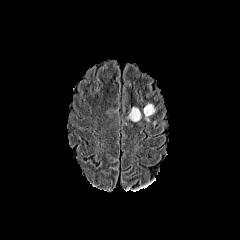
FLAIR MR image.
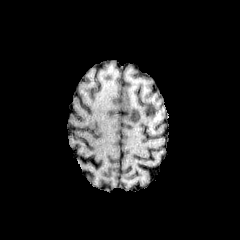
T1-weighted MR image.
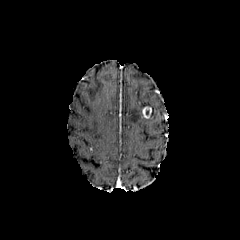
Same slice, post-contrast T1-weighted MR.
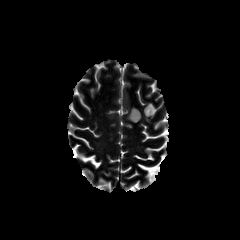
T2-weighted magnetic resonance.
The edema is bounded by <bbox>127, 107, 141, 121</bbox>. The enhancing tumor is bounded by <bbox>143, 106, 151, 117</bbox>.